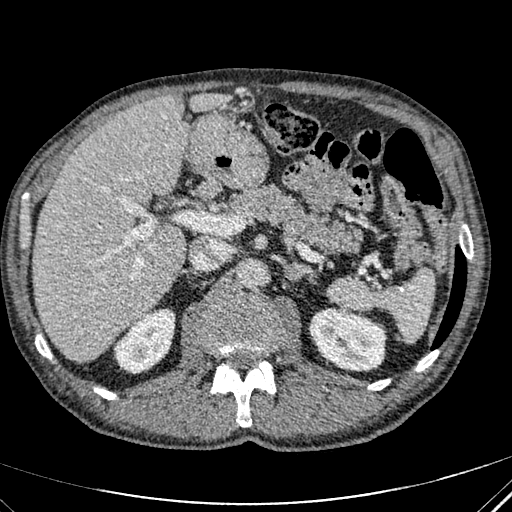 Image size 512x512; CT scan slice; Liver
{"liver": ["box(200, 182, 219, 196)", "box(34, 96, 188, 360)", "box(190, 94, 230, 110)"], "focal_liver_lesion": ["box(159, 96, 177, 107)"], "kidney": ["box(116, 310, 174, 372)", "box(310, 309, 384, 369)"]}